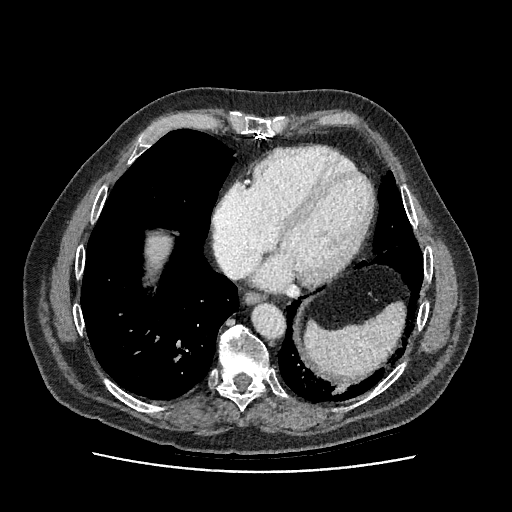 CT slice

Liver at 147,234,170,266.